Computed tomography; 512x512; Thorax
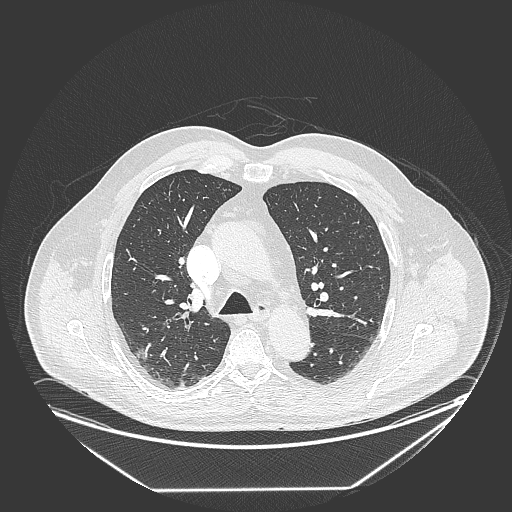 The lung tumor lies within rect(135, 348, 148, 361).